FLAIR MRI.
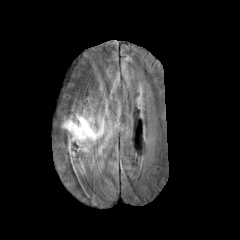
T1-weighted MR image.
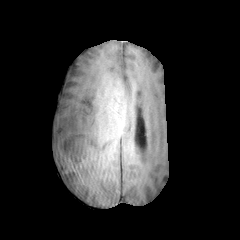
Post-contrast T1-weighted MRI.
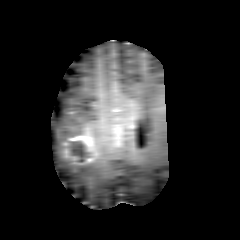
T2-weighted magnetic resonance.
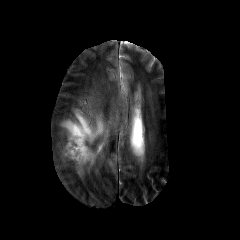
Head
non-enhancing_tumor_core:
  - (x1=65, y1=140, x2=96, y2=165)
enhancing_tumor:
  - (x1=70, y1=137, x2=95, y2=151)
edema:
  - (x1=61, y1=110, x2=104, y2=141)